512x512; CT slice

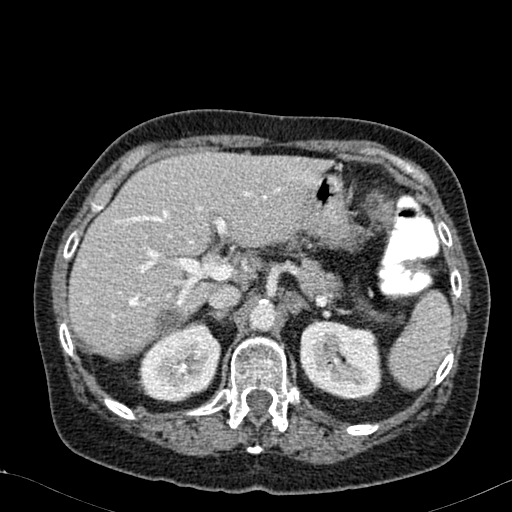 focal_liver_lesion:
  - {"x1": 156, "y1": 310, "x2": 180, "y2": 332}
liver:
  - {"x1": 69, "y1": 154, "x2": 332, "y2": 355}
kidney:
  - {"x1": 300, "y1": 321, "x2": 380, "y2": 398}
  - {"x1": 140, "y1": 323, "x2": 219, "y2": 401}